Field of view 345 mm wide, 2.50 mm slice spacing; 512x512; CT scan slice; Abdomen 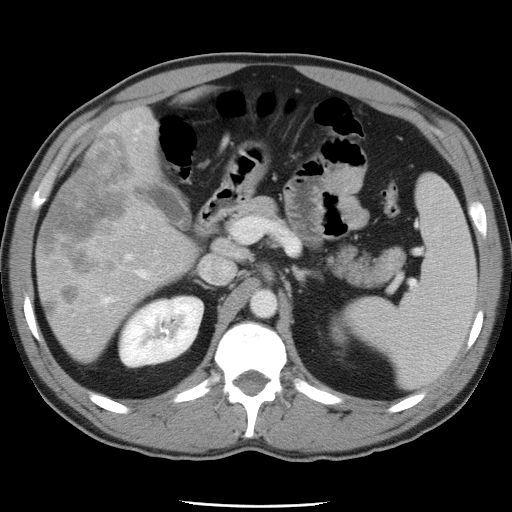 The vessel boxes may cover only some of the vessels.
hepatic_vessel:
  - rect(235, 218, 255, 240)
  - rect(101, 298, 109, 303)
  - rect(136, 270, 145, 276)
  - rect(126, 255, 129, 258)